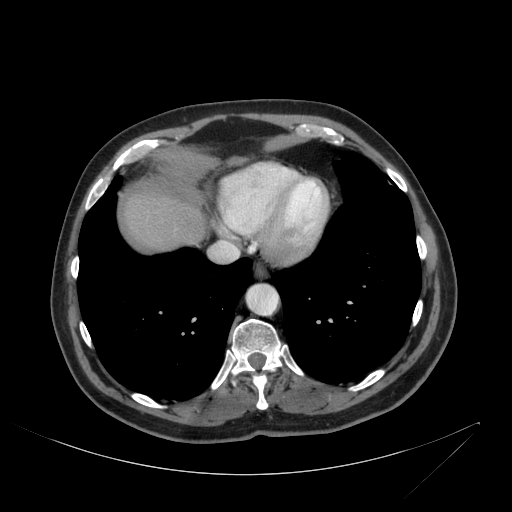

Computed tomography

liver: l=126, t=194, r=206, b=247